Slice 70 of 155, 240x240 px
FLAIR MR.
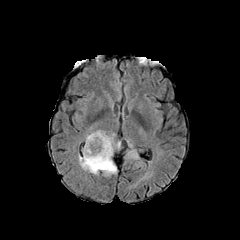
T1-weighted magnetic resonance.
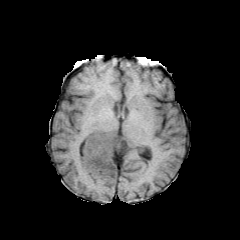
Post-contrast T1-weighted magnetic resonance.
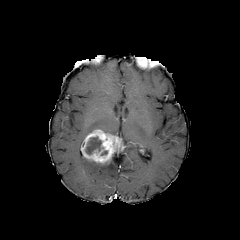
T2-weighted MR image.
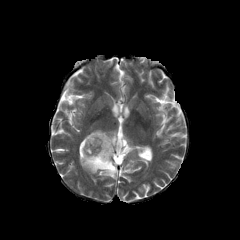
Edema — rect(78, 155, 117, 177); rect(125, 140, 140, 163).
Enhancing tumor — rect(81, 129, 123, 164).
Non-enhancing tumor core — rect(87, 137, 101, 153).